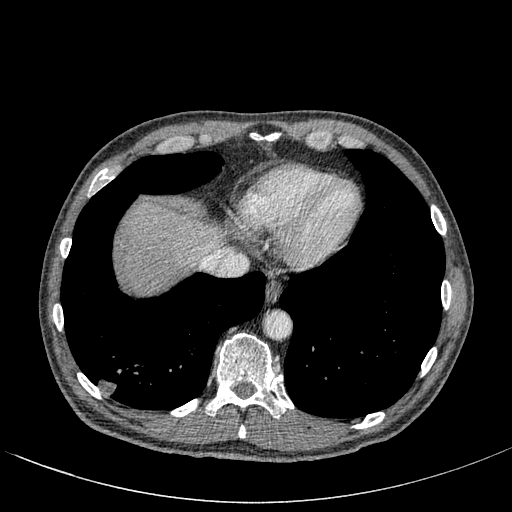 CT
The liver lies within x1=116, y1=201, x2=222, y2=293.